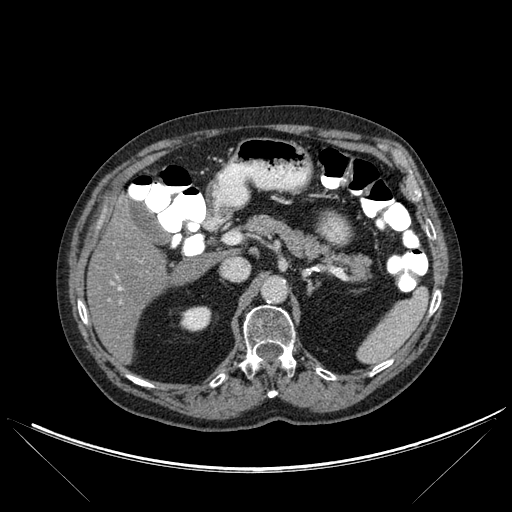
CT slice; Liver
bone:
  - l=127, t=375, r=152, b=386
  - l=426, t=224, r=435, b=238
  - l=430, t=290, r=440, b=313
  - l=316, t=368, r=335, b=379
  - l=370, t=360, r=392, b=375
  - l=78, t=301, r=87, b=323
  - l=210, t=374, r=224, b=386
  - l=239, t=305, r=295, b=372
liver:
  - l=216, t=249, r=240, b=262
  - l=87, t=204, r=212, b=364
kidney:
  - l=181, t=307, r=210, b=330